FLAIR MR.
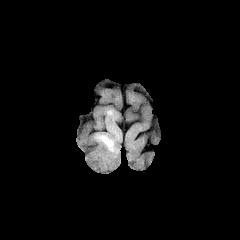
T1-weighted MR image.
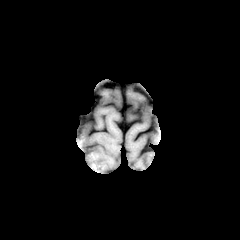
Post-contrast T1-weighted magnetic resonance.
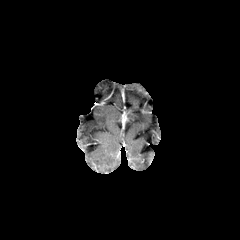
T2-weighted MR.
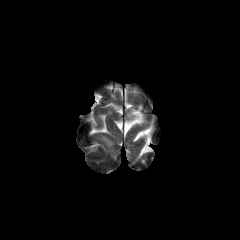
Brain.
<segmentation>
  <edema>x1=97 y1=136 x2=113 y2=147</edema>
</segmentation>